Image size 240x240
FLAIR MR image.
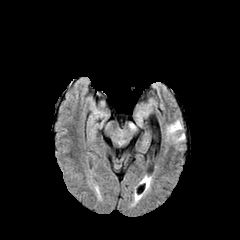
T1-weighted magnetic resonance.
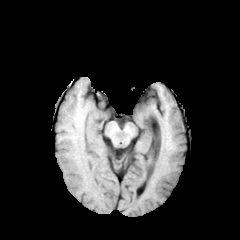
Post-contrast T1-weighted MR image.
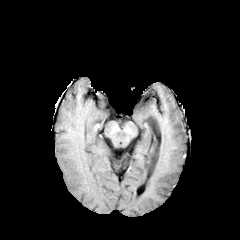
T2-weighted MR.
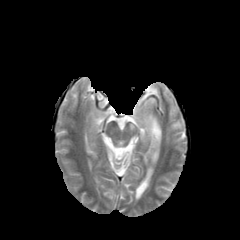
The edema lies within bbox=[167, 120, 182, 138].